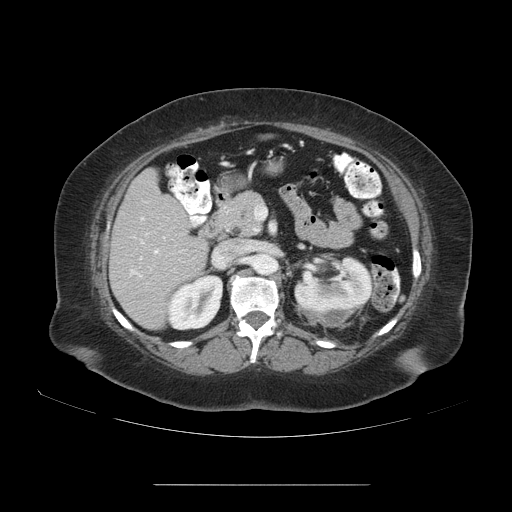
Image size 512x512 | CT scan slice
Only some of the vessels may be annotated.
Hepatic vessel — [257,210,264,215], [154,251,156,252], [140,218,142,219], [140,240,142,242], [130,271,134,274].